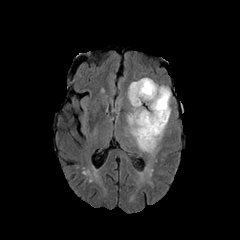
FLAIR magnetic resonance.
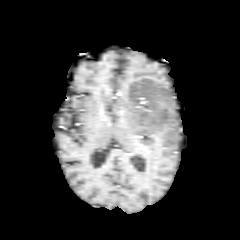
Same slice, T1-weighted MR.
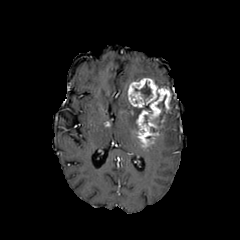
Same slice, post-contrast T1-weighted MR image.
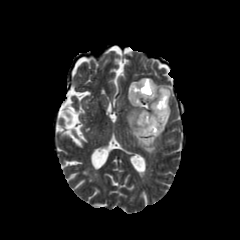
Same slice, T2-weighted MR.
Enhancing tumor at 128 78 170 145.
Edema at 126 99 171 154, 153 80 170 91.
Non-enhancing tumor core at 141 82 151 101, 144 96 166 123.